Slice 441 of 756. CT. Field of view 391x391 mm. Image size 512x512.
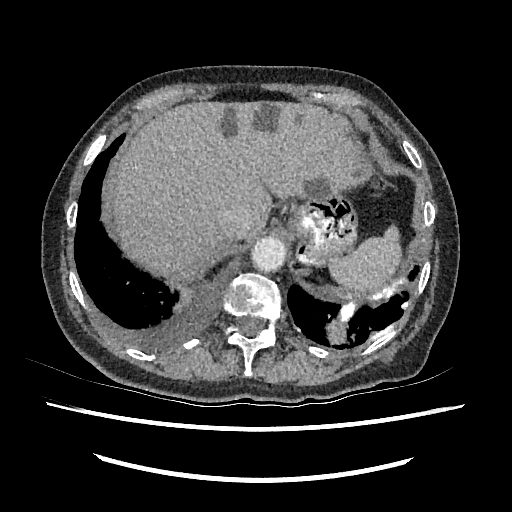 liver lesion: 303:177:328:197, 221:107:237:138, 253:104:279:130 | liver: 113:102:358:274